Abdomen | CT image | Field of view 458x458 mm 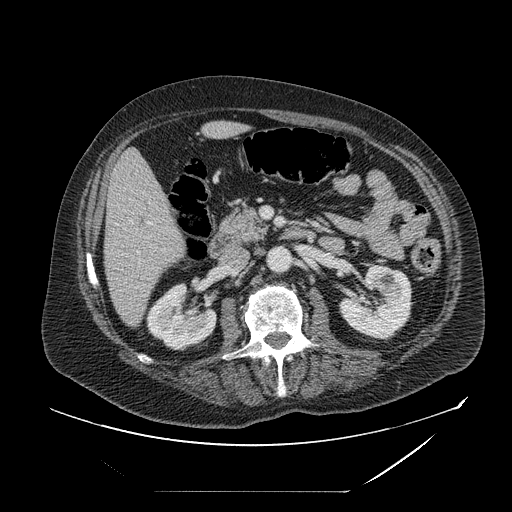 Pancreatic tumor at x1=245 y1=229 x2=257 y2=242.
Pancreas at x1=222 y1=207 x2=267 y2=243.